Slice 116/155 | 240x240 px | Brain | Image width 240 mm
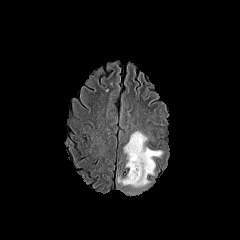
FLAIR MR image.
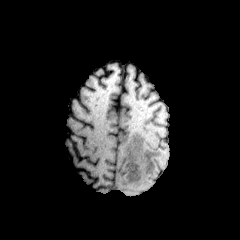
T1-weighted magnetic resonance of the same slice.
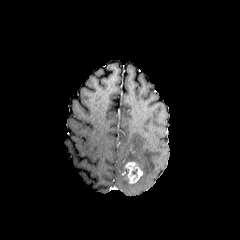
Post-contrast T1-weighted MR image of the same slice.
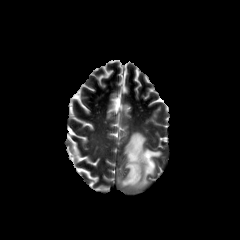
T2-weighted MRI.
Edema — 117:132:161:194.
Enhancing tumor — 124:161:143:183.